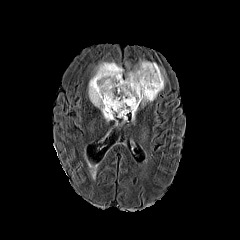
FLAIR MRI.
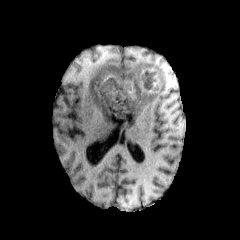
T1-weighted magnetic resonance.
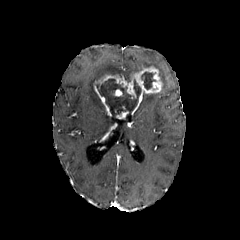
Same slice, post-contrast T1-weighted MR.
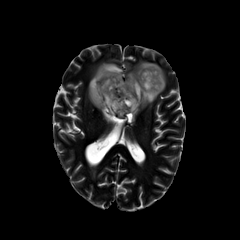
T2-weighted MRI.
Head
<segmentation>
  <enhancing_tumor>96, 65, 162, 114; 112, 88, 123, 96; 94, 87, 111, 116; 116, 111, 129, 118</enhancing_tumor>
  <edema>140, 93, 158, 108; 124, 59, 166, 91; 87, 61, 123, 122; 133, 108, 138, 125</edema>
  <non-enhancing_tumor_core>96, 78, 141, 117; 141, 72, 155, 90</non-enhancing_tumor_core>
</segmentation>